Slice index 137, Brain
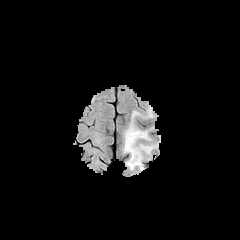
FLAIR MRI.
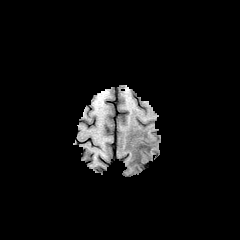
T1-weighted MR.
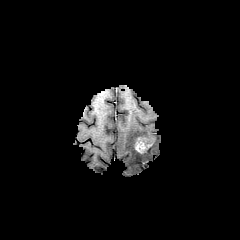
Post-contrast T1-weighted MR image.
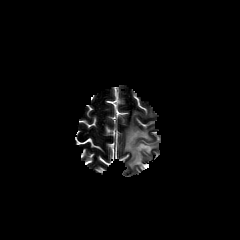
T2-weighted MR image.
{
  "edema": [
    "l=124, t=124, r=155, b=169"
  ],
  "enhancing_tumor": [
    "l=134, t=142, r=151, b=152"
  ]
}